Brain, 240x240 px
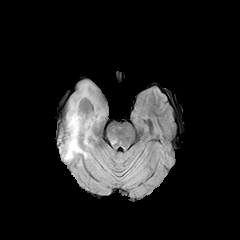
FLAIR magnetic resonance.
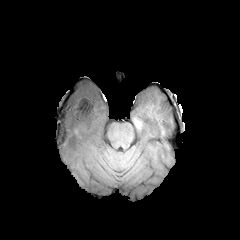
T1-weighted MR of the same slice.
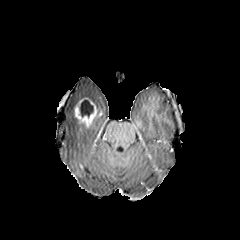
Post-contrast T1-weighted MR.
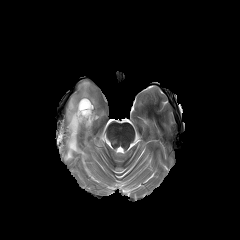
T2-weighted MR image.
* enhancing tumor: box=[74, 102, 97, 127]
* edema: box=[61, 83, 103, 162]
* non-enhancing tumor core: box=[74, 98, 94, 116]